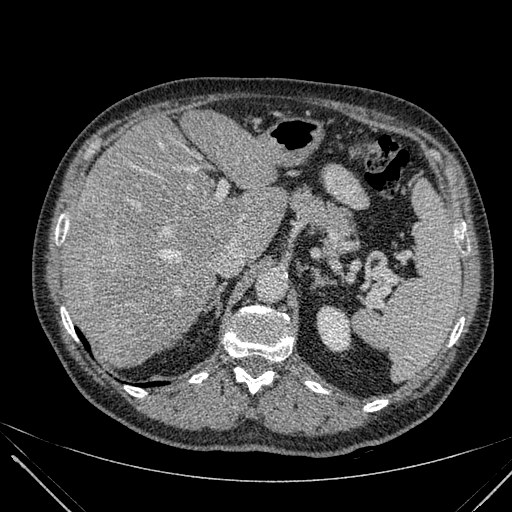

CT scan slice
<segmentation>
  <liver>[62,110,287,367]</liver>
  <kidney>[318,307,349,350]</kidney>
</segmentation>